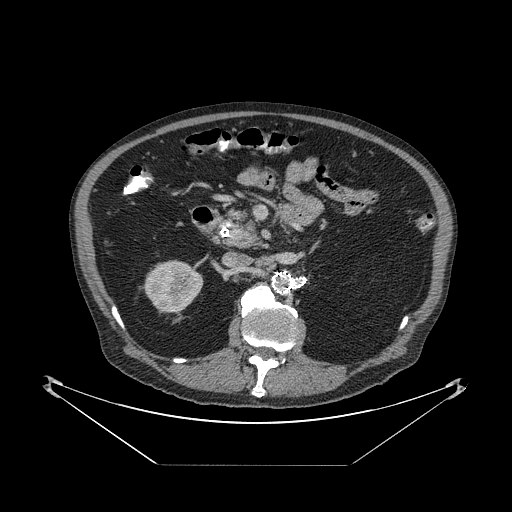
CT slice
The pancreas is at [224,210,259,248].